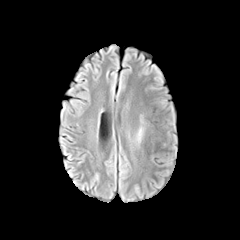
FLAIR MRI.
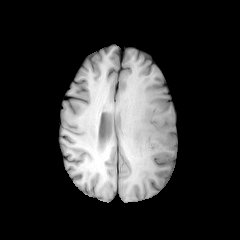
T1-weighted MR of the same slice.
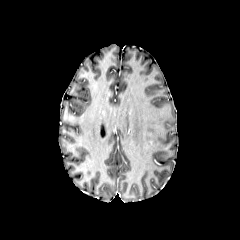
Post-contrast T1-weighted MR of the same slice.
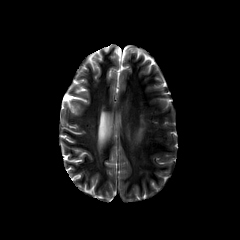
T2-weighted MRI.
Head
The edema is bounded by l=134, t=118, r=144, b=147.